Abdomen | Slice index 112 | CT scan slice
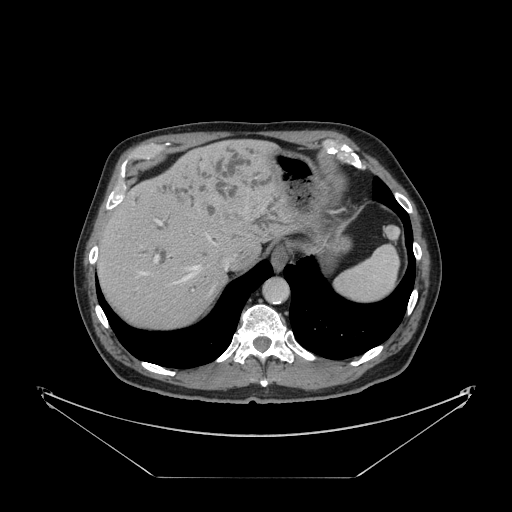

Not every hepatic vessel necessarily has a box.
hepatic_vessel:
  - left=155, top=256, right=157, bottom=261
  - left=208, top=237, right=214, bottom=243
  - left=139, top=272, right=148, bottom=274
  - left=181, top=266, right=200, bottom=281
  - left=155, top=220, right=161, bottom=224
  - left=173, top=282, right=176, bottom=283
  - left=224, top=264, right=227, bottom=268